FLAIR MR.
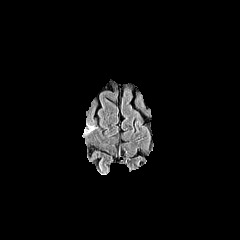
T1-weighted MR.
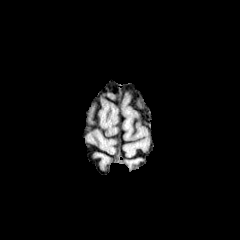
Post-contrast T1-weighted magnetic resonance.
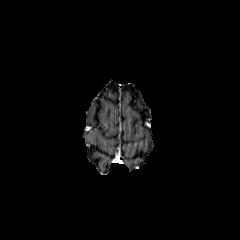
T2-weighted MR.
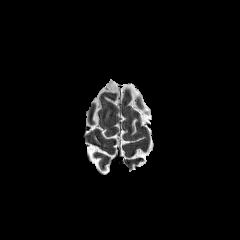
240x240
Edema: bounding box (x1=82, y1=120, x2=96, y2=138).